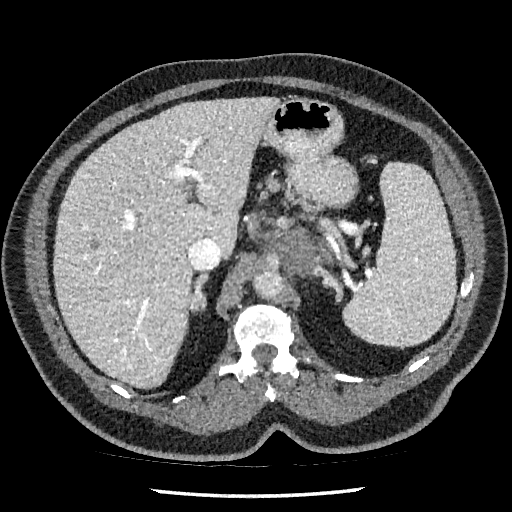

Liver. 512x512 px. Computed tomography.

Liver lesion at 90,240,98,250.
Liver at 54,98,278,387.